Slice 534/537 | CT image

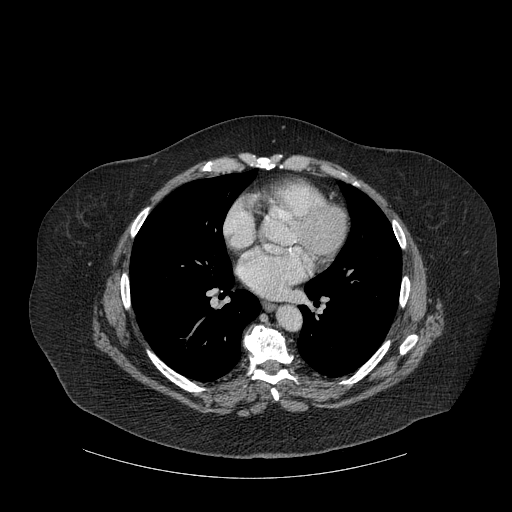
Lung: bounding box (130,170,260,381), (297,190,401,376).
Bone: bounding box (342,341,389,383), (400,277,409,306), (400,335,417,354), (147,351,204,391), (256,158,274,169), (271,388,278,400), (393,220,405,248), (121,274,129,307), (131,208,148,236), (244,325,296,383).